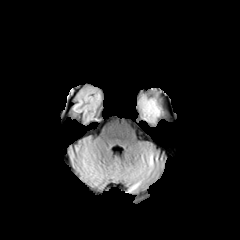
FLAIR magnetic resonance.
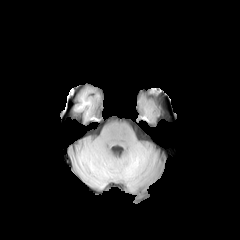
T1-weighted MRI of the same slice.
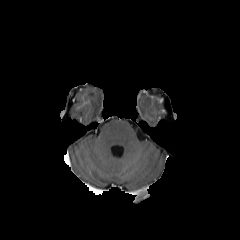
Post-contrast T1-weighted MR.
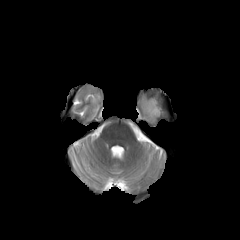
T2-weighted MR image of the same slice.
Head
Edema — (left=138, top=95, right=160, bottom=122).
Non-enhancing tumor core — (left=151, top=97, right=164, bottom=115).